CT slice. Slice index 218. 512x512.
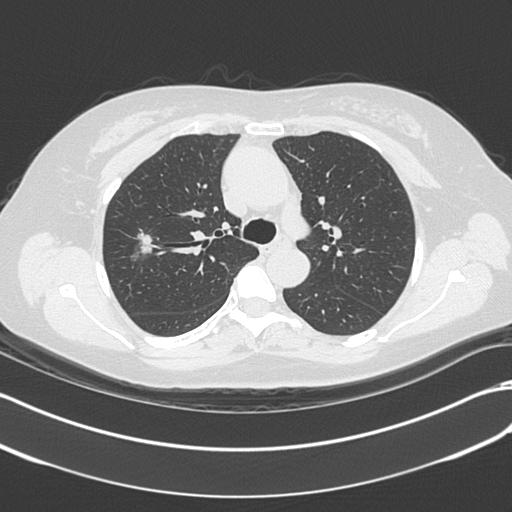 The lung tumor is bounded by left=130, top=232, right=152, bottom=264.